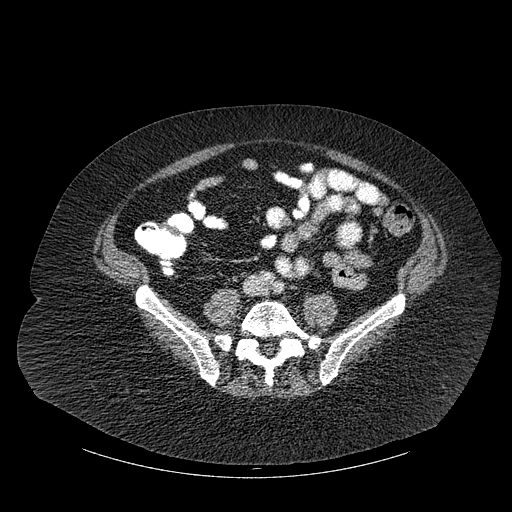 Image size 512x512, CT image
Bone = box=[215, 335, 231, 350]; box=[235, 301, 320, 385]; box=[136, 285, 218, 385]; box=[320, 294, 404, 384].